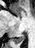

MRI slice; 35x48 px

Annotated regions:
• posterior hippocampus: region(13, 34, 25, 42)